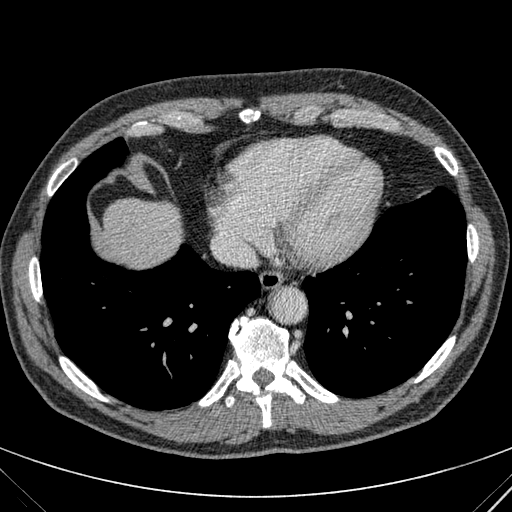

CT slice | Abdomen | Image size 512x512
{"liver": ["(x1=103, y1=198, x2=180, y2=266)"]}